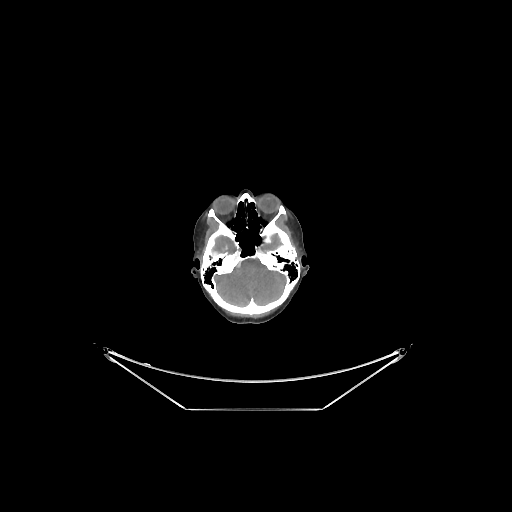
Computed tomography; Brain

3 brain regions are located at bbox(256, 233, 283, 253); bbox(213, 257, 286, 307); bbox(211, 235, 241, 254).